Image size 512x512. CT scan slice. Slice 109/247.

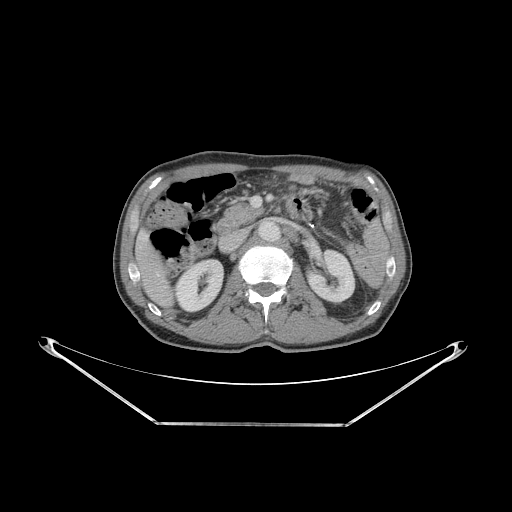
bone: bbox(240, 247, 291, 320); bbox(149, 304, 160, 315); bbox(368, 302, 380, 314) | kidney: bbox(176, 260, 222, 310); bbox(309, 250, 353, 301) | liver: bbox(136, 228, 172, 306)